Slice 64 of 155; Field of view 240x240 mm; 240x240 px
FLAIR MR image.
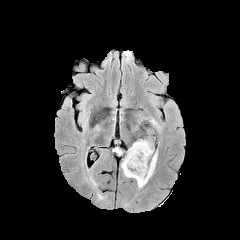
T1-weighted MR image.
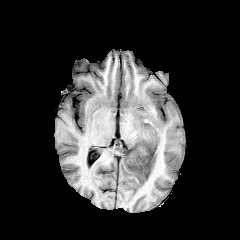
Post-contrast T1-weighted MRI.
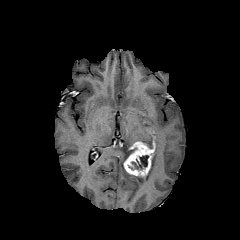
T2-weighted MRI.
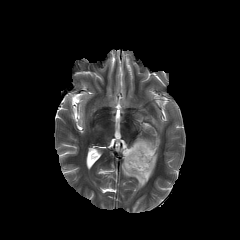
Edema at [135, 139, 153, 144], [121, 148, 157, 188], [150, 116, 161, 131], [112, 146, 122, 155].
Enhancing tumor at [124, 141, 155, 175].
Non-enhancing tumor core at [128, 155, 149, 171].